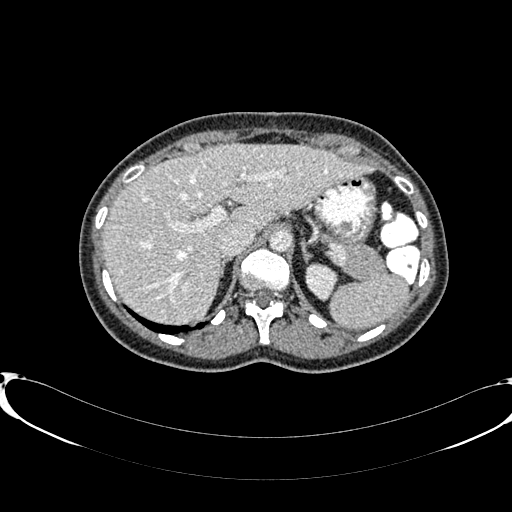 CT scan slice | Image size 512x512

Annotated regions:
* liver: (103, 144, 373, 322)
* kidney: (307, 266, 334, 296)